Slice 101 of 117 | Image size 512x512 | Field of view 419 mm wide, 3.75 mm slice spacing | CT slice 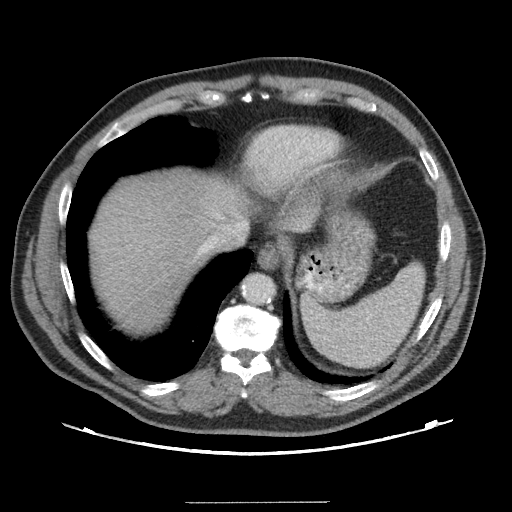 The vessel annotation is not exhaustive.
Hepatic vessel: [198,236,214,254], [214,213,222,218].